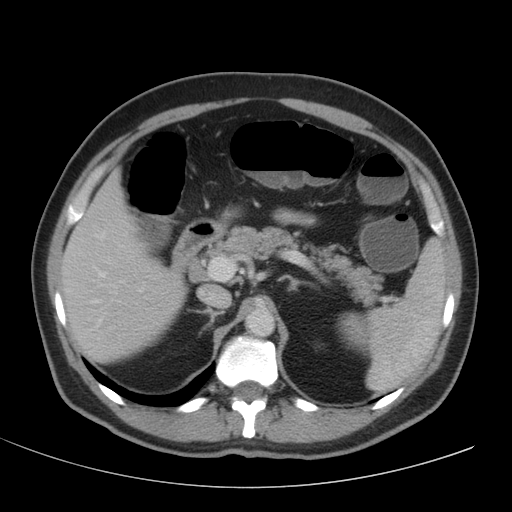

Image size 512x512. CT slice.

liver:
  - box(200, 285, 229, 307)
  - box(58, 171, 184, 361)